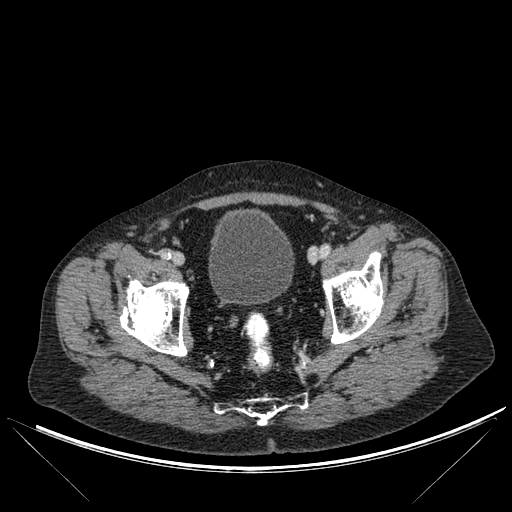

Pelvis; CT scan slice; 512x512
3 bone regions are bounded by region(323, 252, 383, 343); region(120, 279, 188, 356); region(214, 398, 307, 425). The urinary bladder lies within region(209, 208, 294, 305).